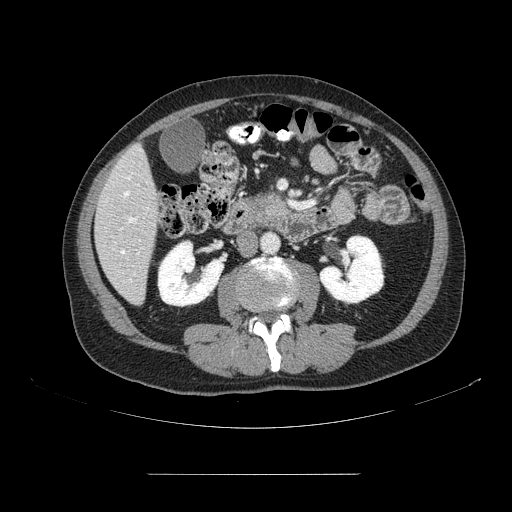 512x512 px | CT image

Pancreas: (244, 190, 291, 231).